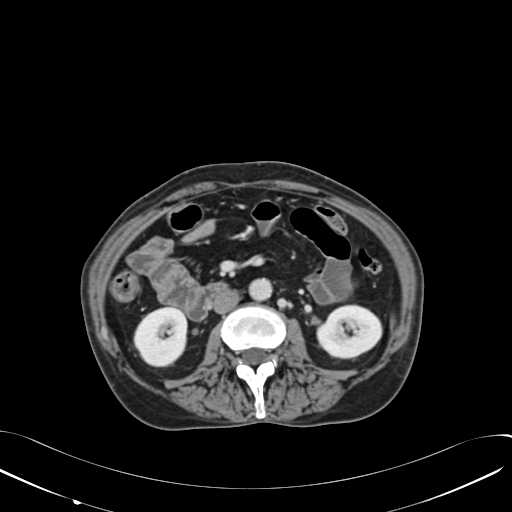 Computed tomography
Annotated regions:
* kidney: box=[318, 306, 380, 356]; box=[135, 308, 186, 365]